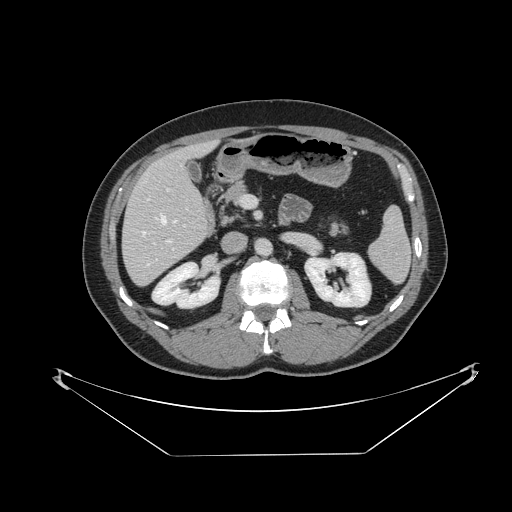 CT. 512x512 px.

Spleen — (370,208,409,281).